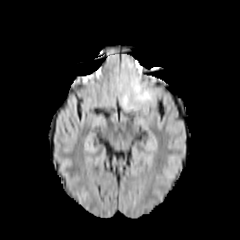
FLAIR MRI.
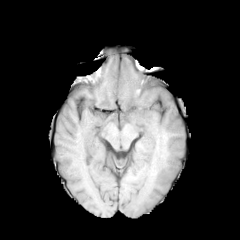
Same slice, T1-weighted MR image.
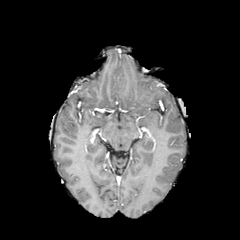
Same slice, post-contrast T1-weighted MRI.
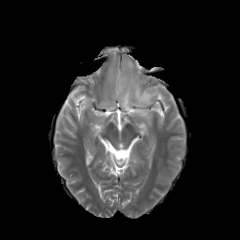
T2-weighted MR.
Head
3 edema regions are bounded by rect(117, 59, 136, 84); rect(121, 89, 132, 107); rect(136, 88, 152, 105).